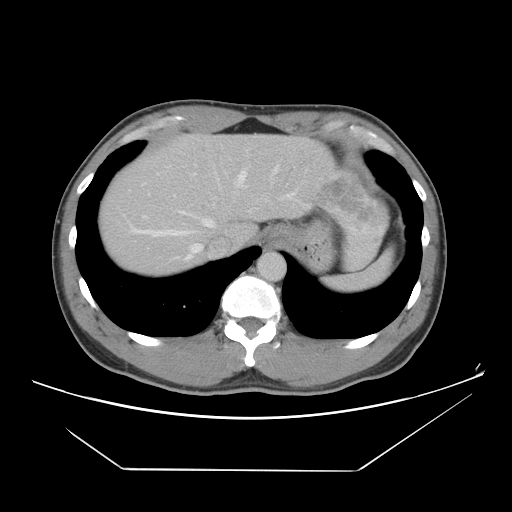

512x512; CT
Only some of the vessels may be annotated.
liver tumor: 313 174 387 244 | [15/17] hepatic vessel: 248 209 251 212, 272 165 278 173, 148 193 150 195, 186 244 202 259, 191 173 195 175, 234 171 247 187, 280 198 282 200, 173 256 178 258, 201 218 214 227, 179 210 191 215, 300 203 308 207, 130 225 194 236, 286 191 295 198, 209 252 213 256, 142 215 147 218